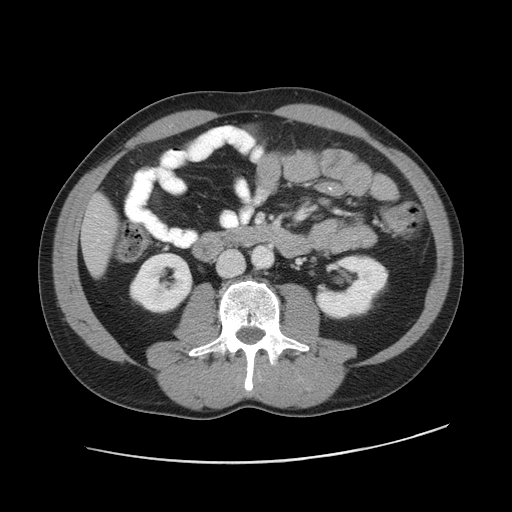 CT scan slice. <segmentation>
  <colon_tumor><bbox>398, 202, 411, 211</bbox>, <bbox>382, 214, 408, 231</bbox></colon_tumor>
</segmentation>